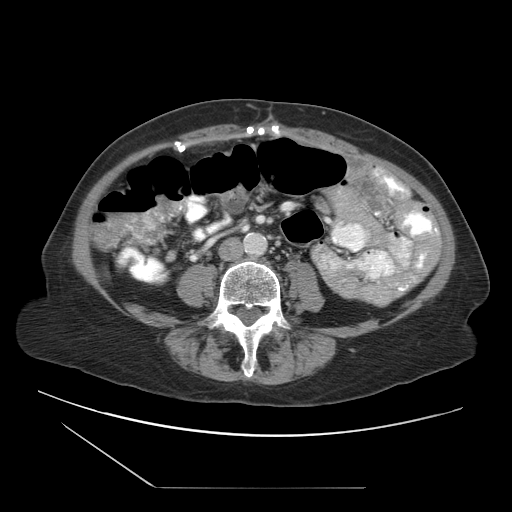 CT
The colon tumor is at box=[141, 195, 178, 231].